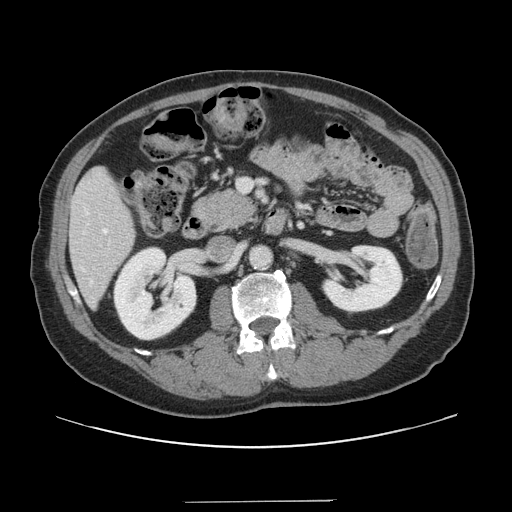

Computed tomography. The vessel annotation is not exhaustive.
{
  "hepatic_vessel": [
    "x1=103, y1=229, x2=106, y2=232",
    "x1=238, y1=179, x2=252, y2=192"
  ]
}